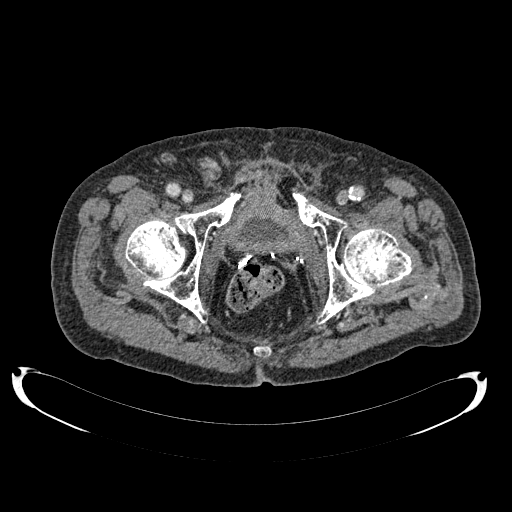 Pelvis. Computed tomography.
Urinary bladder: bounding box (240, 217, 287, 242).